FLAIR MRI.
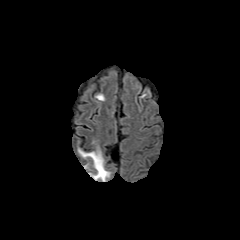
T1-weighted MR image.
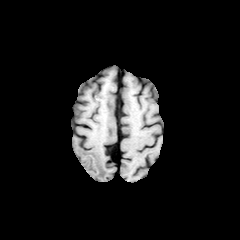
Post-contrast T1-weighted MR.
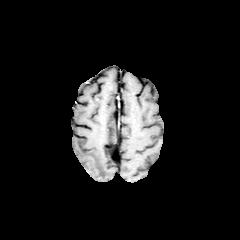
T2-weighted MR.
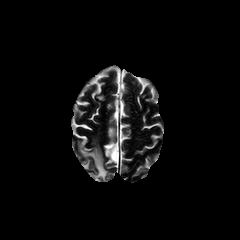
Brain.
The edema is bounded by l=79, t=148, r=110, b=180.